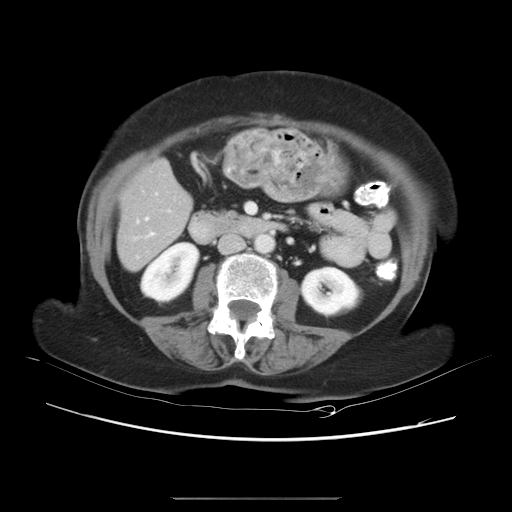

CT slice | Liver | 512x512
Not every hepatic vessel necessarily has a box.
<segmentation>
  <hepatic_vessel>{"x1": 154, "y1": 193, "x2": 157, "y2": 195}, {"x1": 136, "y1": 220, "x2": 138, "y2": 223}, {"x1": 145, "y1": 217, "x2": 148, "y2": 220}, {"x1": 136, "y1": 256, "x2": 138, "y2": 257}, {"x1": 167, "y1": 210, "x2": 169, "y2": 212}, {"x1": 145, "y1": 232, "x2": 154, "y2": 238}, {"x1": 168, "y1": 232, "x2": 171, "y2": 234}</hepatic_vessel>
</segmentation>